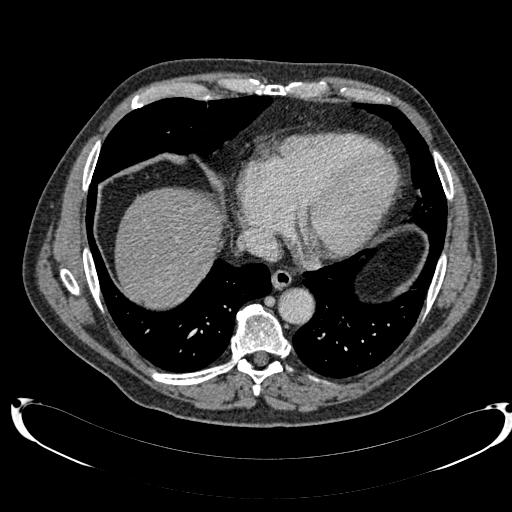
Computed tomography. Image size 512x512.

* liver: box=[115, 188, 224, 309]